Head | Slice 124/155 | Field of view 240 mm wide, 1.00 mm slice spacing
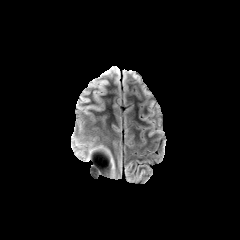
FLAIR MR.
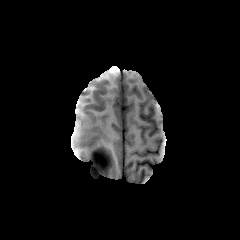
T1-weighted MR of the same slice.
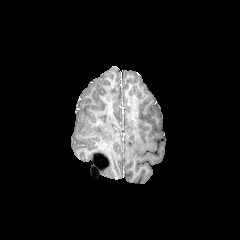
Post-contrast T1-weighted MR image of the same slice.
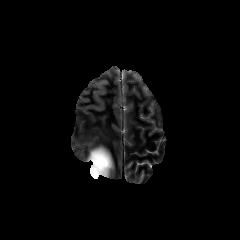
T2-weighted MR of the same slice.
Findings:
* edema: box(86, 147, 103, 161)